CT slice.

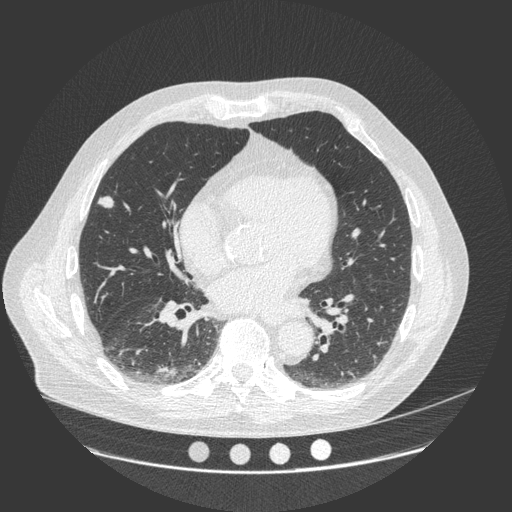

<segmentation>
  <lung_tumor>[x1=95, y1=194, x2=115, y2=208]</lung_tumor>
</segmentation>